Field of view 367 mm wide, 0.70 mm slice spacing. Liver. Computed tomography.
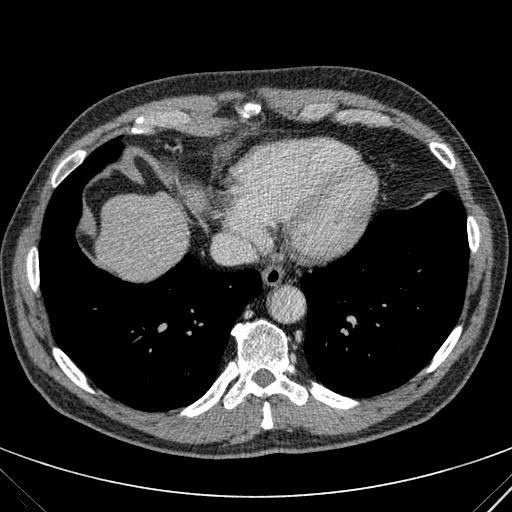

Segmented structures:
* liver: <box>184,188,206,212</box>, <box>96,192,187,279</box>